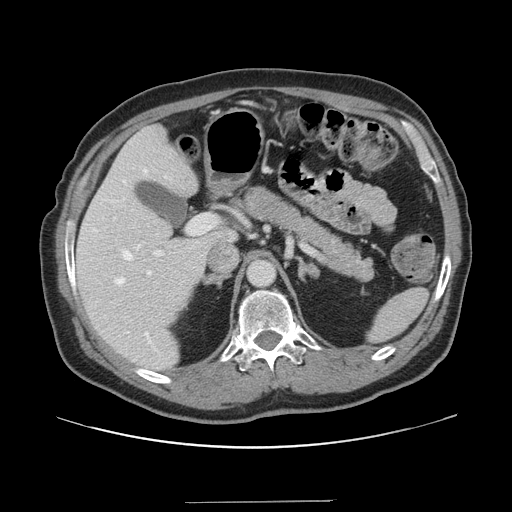
512x512 | CT image
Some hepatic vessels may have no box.
Segmented structures:
- hepatic vessel: x1=143, y1=168, x2=147, y2=173; x1=144, y1=331, x2=156, y2=350; x1=115, y1=277, x2=124, y2=284; x1=147, y1=271, x2=150, y2=274; x1=122, y1=250, x2=132, y2=259; x1=153, y1=250, x2=162, y2=256; x1=125, y1=331, x2=129, y2=332; x1=187, y1=214, x2=216, y2=234; x1=122, y1=180, x2=124, y2=182